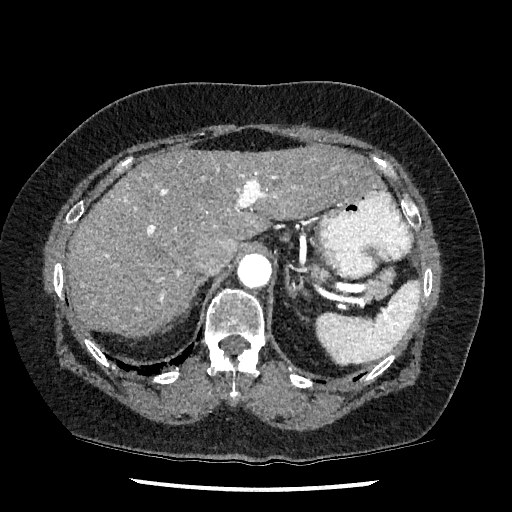

Computed tomography
The liver appears at box(67, 146, 383, 336).